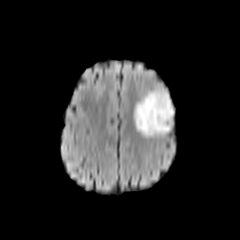
FLAIR magnetic resonance.
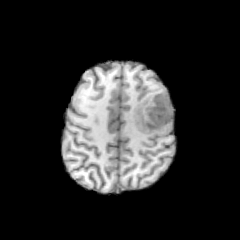
Same slice, T1-weighted MR image.
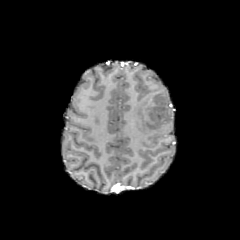
Post-contrast T1-weighted MRI.
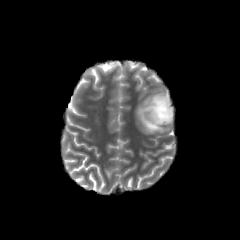
T2-weighted MRI.
240x240
<segmentation>
  <non-enhancing_tumor_core>(left=142, top=94, right=172, bottom=128)</non-enhancing_tumor_core>
  <edema>(left=132, top=84, right=175, bottom=138)</edema>
</segmentation>